FLAIR MR.
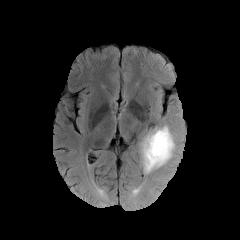
T1-weighted MRI.
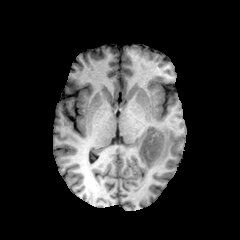
Post-contrast T1-weighted MRI.
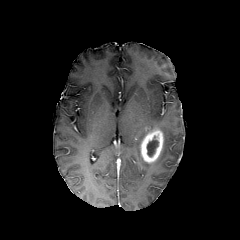
T2-weighted MR image.
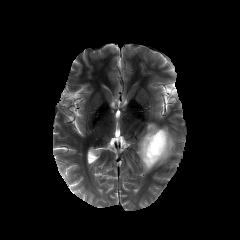
Head
The edema is bounded by box(139, 125, 176, 176). The enhancing tumor is bounded by box(140, 129, 163, 163). The non-enhancing tumor core is bounded by box(147, 136, 158, 157).